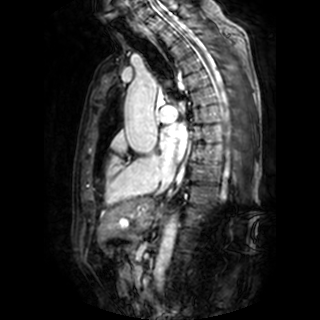 Cardiac. MR.
The left atrium is at (x1=160, y1=123, x2=187, y2=161).